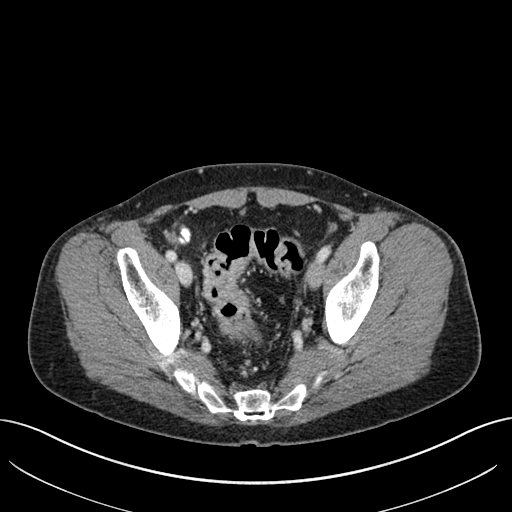 Computed tomography; 512x512

Colon tumor: 203 251 248 322.